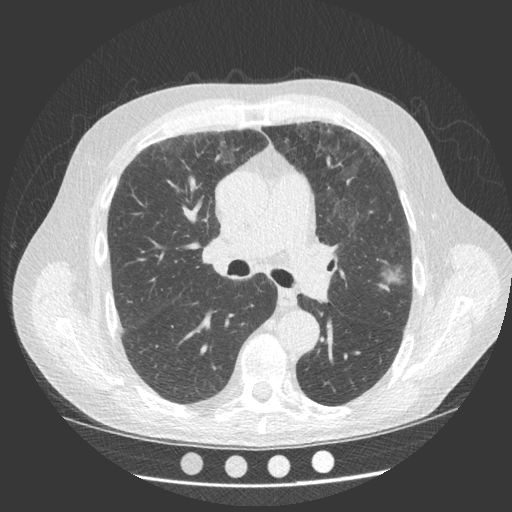
CT; Lung
Segmented structures:
* lung tumor: box=[375, 263, 408, 292]